FLAIR magnetic resonance.
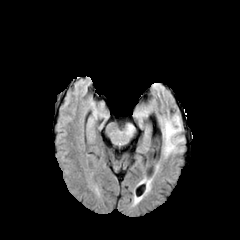
T1-weighted MR image.
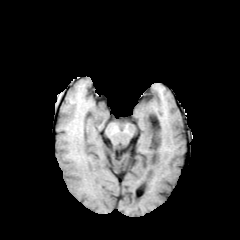
Post-contrast T1-weighted MR image.
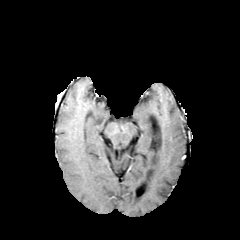
T2-weighted magnetic resonance.
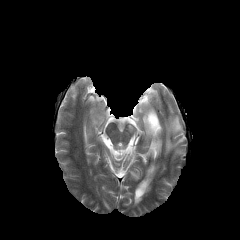
Head
{
  "edema": [
    "[x1=162, y1=117, x2=182, y2=155]"
  ]
}